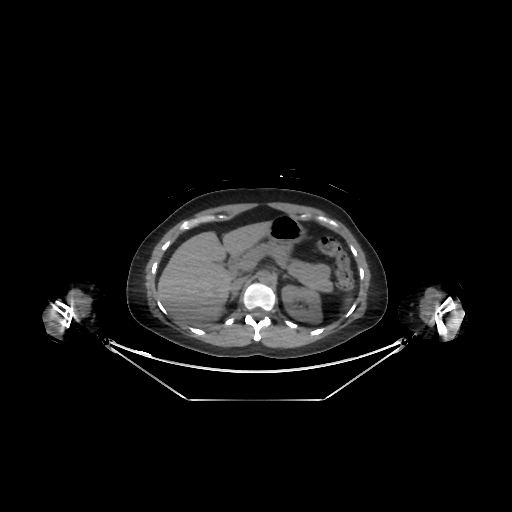
CT slice. kidney:
  - left=281, top=285, right=323, bottom=324
liver:
  - left=156, top=223, right=272, bottom=330